FLAIR MR image.
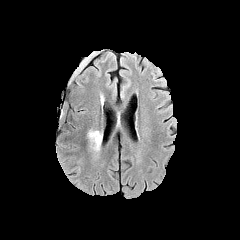
T1-weighted MR image.
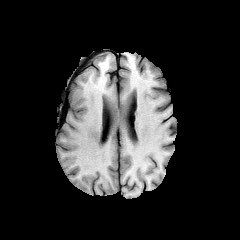
Post-contrast T1-weighted MR image.
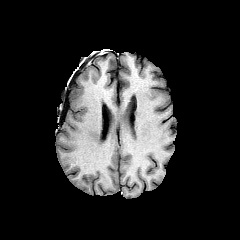
T2-weighted MRI.
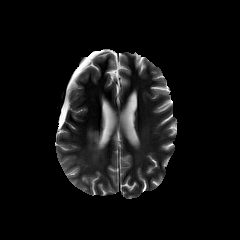
edema:
  - {"x1": 87, "y1": 129, "x2": 101, "y2": 151}